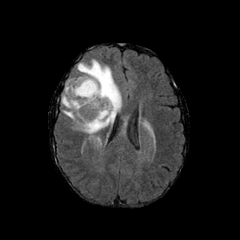
FLAIR MR.
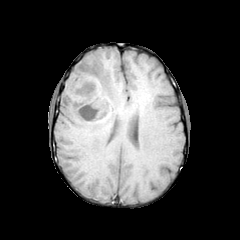
Same slice, T1-weighted magnetic resonance.
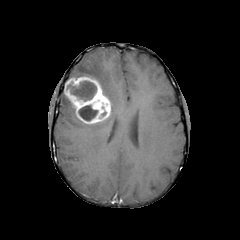
Post-contrast T1-weighted MR image.
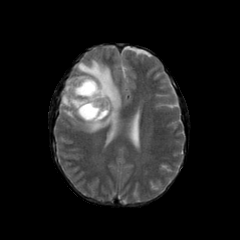
T2-weighted MR.
Head; 240x240
Non-enhancing tumor core at 68:80:96:100, 78:105:98:120.
Enhancing tumor at 64:75:110:123.
Edema at 62:59:121:134.